FLAIR MR.
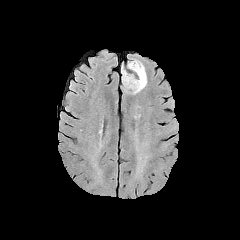
T1-weighted MR.
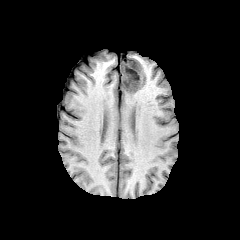
Post-contrast T1-weighted MR image.
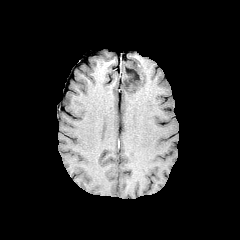
T2-weighted MR image.
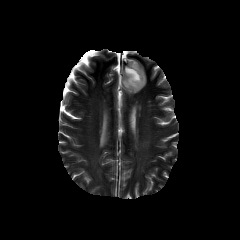
edema:
  - 122:65:146:93
non-enhancing_tumor_core:
  - 122:60:142:89